MR. Slice 23/36. 37x48.
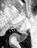

Segmented structures:
- posterior hippocampus: bbox(16, 29, 28, 41)